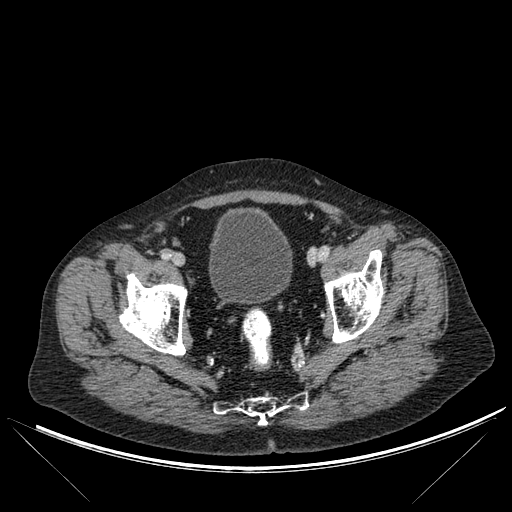 Lower abdomen | CT scan slice
{"bone": ["[120, 273, 186, 355]", "[214, 397, 308, 425]", "[325, 250, 383, 342]"], "urinary_bladder": ["[209, 207, 292, 304]"]}